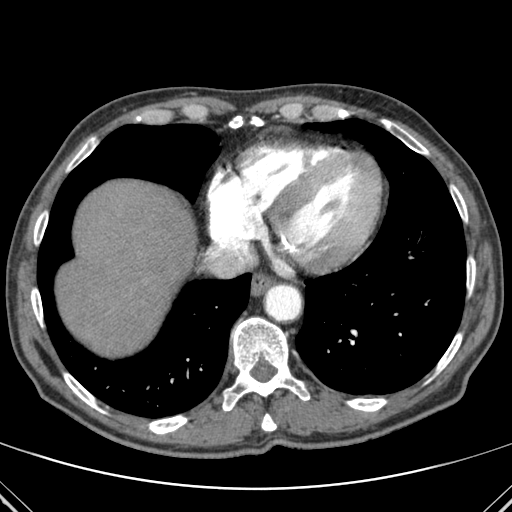

CT image. The liver appears at box=[56, 180, 197, 357]. 15 bone regions are located at box=[261, 414, 276, 430]; box=[222, 317, 309, 410]; box=[436, 333, 462, 373]; box=[250, 116, 263, 126]; box=[67, 138, 96, 170]; box=[382, 119, 428, 154]; box=[338, 109, 349, 117]; box=[229, 116, 243, 128]; box=[148, 415, 187, 434]; box=[346, 398, 386, 411]; box=[31, 288, 42, 326]; box=[450, 185, 467, 222]; box=[64, 373, 105, 413]; box=[467, 257, 475, 293]; box=[34, 211, 47, 244]. 2 lung regions appear at box=[37, 124, 251, 417]; box=[295, 119, 465, 394].